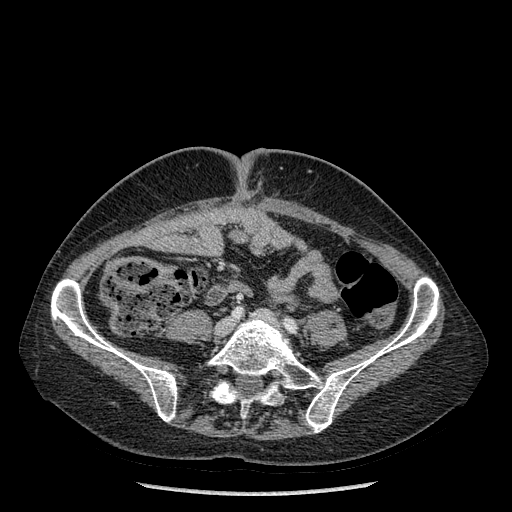

CT
Bone at box(208, 277, 439, 432); box(51, 278, 177, 422).